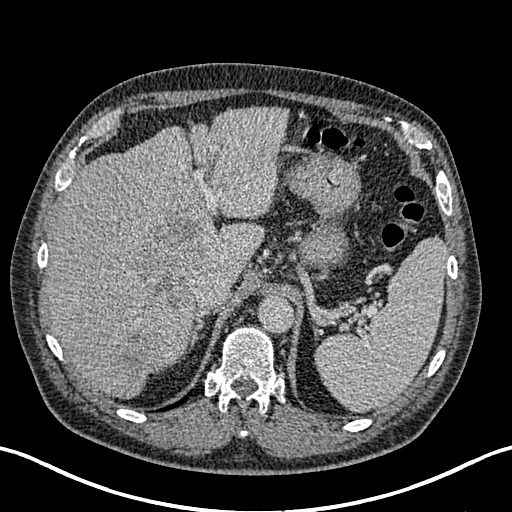
CT slice.

hepatic lesion: <box>120,329,162,383</box>, <box>228,150,265,185</box>, <box>135,217,216,311</box> | liver: <box>46,108,288,397</box>, <box>186,273,204,287</box>